CT scan slice | Liver
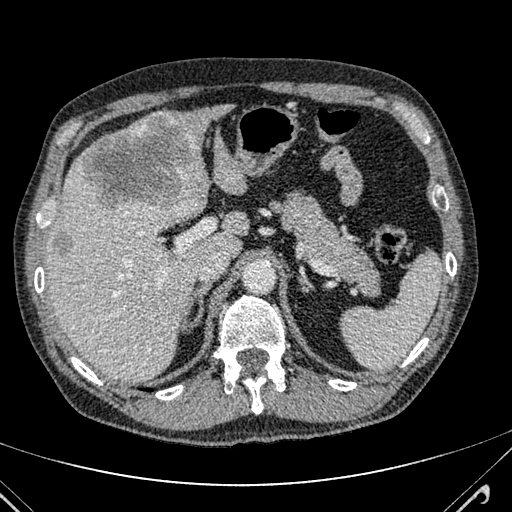
{
  "liver": [
    "214, 133, 245, 193",
    "47, 158, 247, 380",
    "106, 118, 146, 138",
    "153, 104, 234, 157"
  ],
  "focal_liver_lesion": [
    "80, 115, 206, 210",
    "54, 236, 70, 255"
  ]
}